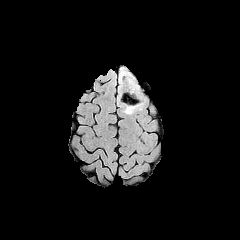
FLAIR magnetic resonance.
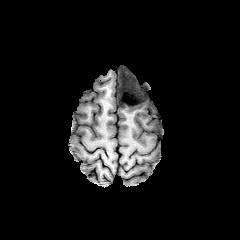
T1-weighted MR of the same slice.
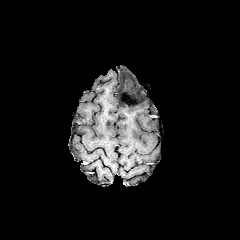
Same slice, post-contrast T1-weighted MR.
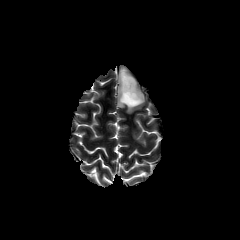
Same slice, T2-weighted magnetic resonance.
Head.
Non-enhancing tumor core: <bbox>122, 78, 137, 105</bbox>.
Edema: <bbox>118, 69, 145, 113</bbox>.